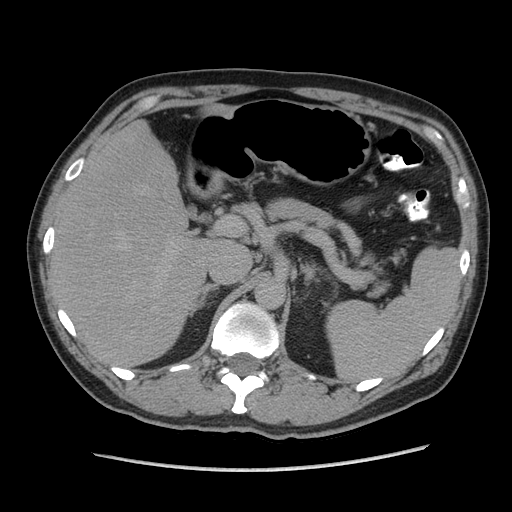

512x512; CT; Abdomen
Pancreas — {"x1": 262, "y1": 197, "x2": 333, "y2": 227}.